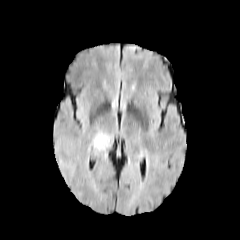
FLAIR MR image.
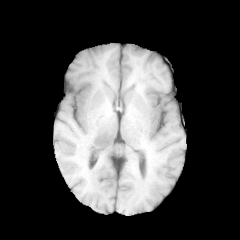
T1-weighted MRI of the same slice.
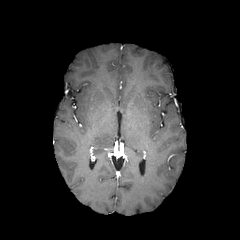
Post-contrast T1-weighted MR image of the same slice.
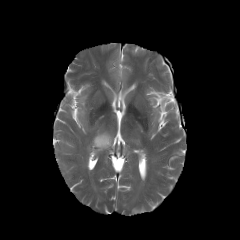
T2-weighted magnetic resonance.
240x240 px
Edema: region(94, 133, 110, 150).